Magnetic resonance
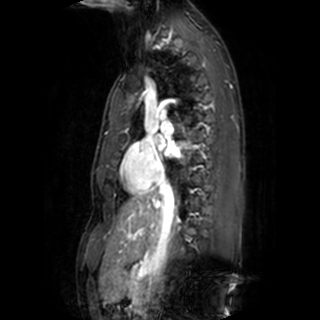
Left atrium = region(155, 136, 165, 149); region(166, 145, 179, 156).